CT slice; Field of view 364x364 mm
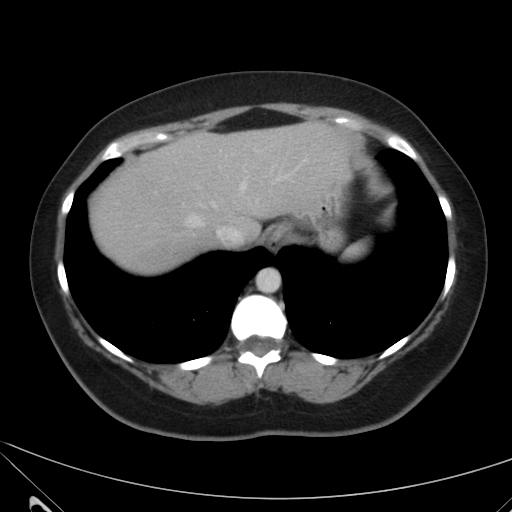

Liver at 91 121 350 271.